Slice index 99, Image width 240 mm, Brain
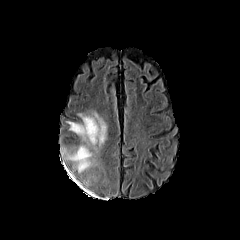
FLAIR MR.
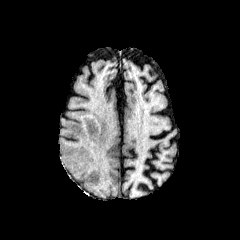
T1-weighted MR image of the same slice.
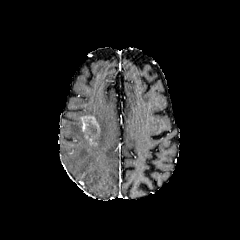
Post-contrast T1-weighted MR image of the same slice.
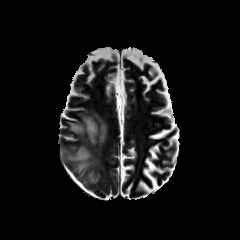
T2-weighted MR image of the same slice.
Non-enhancing tumor core: left=88, top=125, right=97, bottom=134.
Edema: left=61, top=110, right=107, bottom=172.
Enhancing tumor: left=79, top=115, right=100, bottom=147.